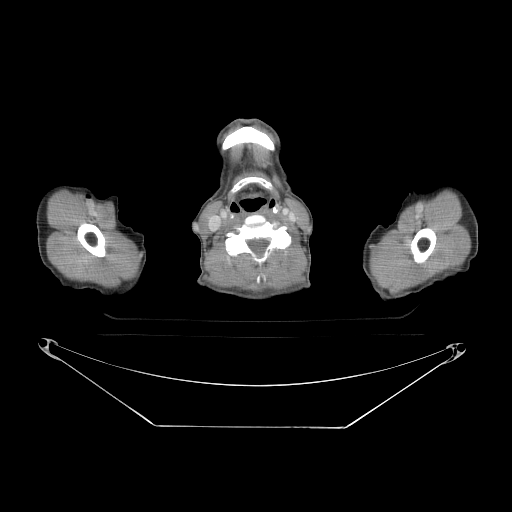
CT
Segmented structures:
- bone: bbox(77, 223, 104, 256); bbox(411, 228, 436, 262); bbox(223, 127, 273, 149); bbox(226, 215, 290, 264)